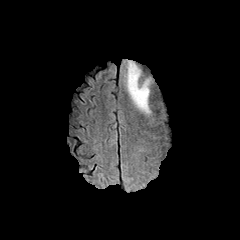
FLAIR MR.
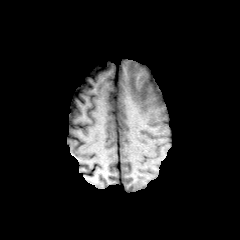
T1-weighted MR.
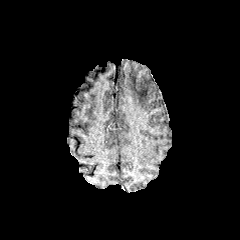
Post-contrast T1-weighted MR image.
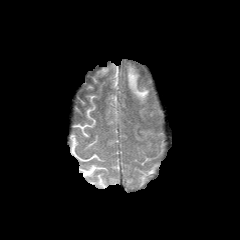
T2-weighted MR of the same slice.
Head.
The edema is at box=[127, 63, 149, 111].